Slice 123 of 155. Head. Field of view 240 mm wide, 1.00 mm slice spacing.
FLAIR MR image.
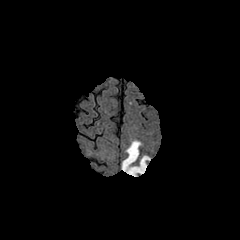
T1-weighted magnetic resonance.
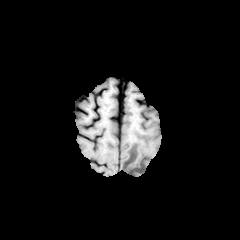
Post-contrast T1-weighted magnetic resonance.
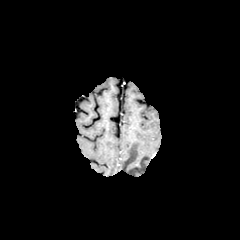
T2-weighted MR image.
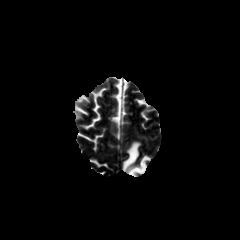
The edema is located at 122,140,150,176.